Brain
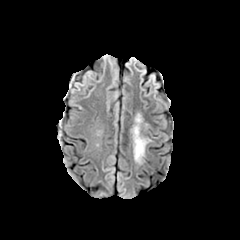
FLAIR MR.
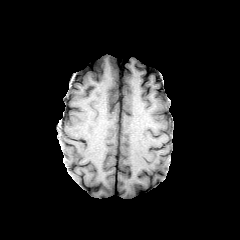
T1-weighted MR.
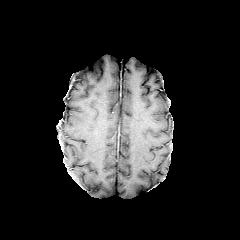
Post-contrast T1-weighted MR.
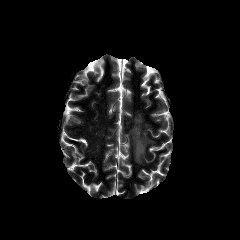
Same slice, T2-weighted MR image.
Findings:
• edema: rect(132, 114, 150, 163)